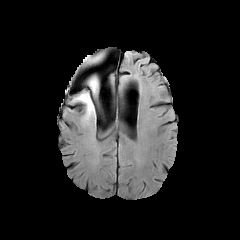
FLAIR MRI.
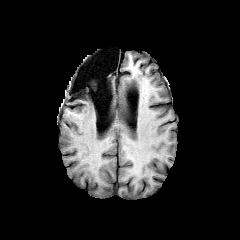
T1-weighted MRI.
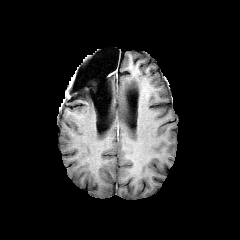
Same slice, post-contrast T1-weighted MRI.
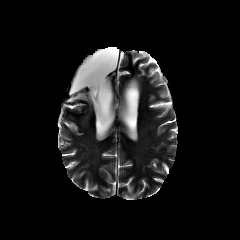
T2-weighted MRI of the same slice.
Non-enhancing tumor core = rect(88, 76, 98, 99); rect(85, 56, 95, 64).
Edema = rect(72, 86, 97, 123).